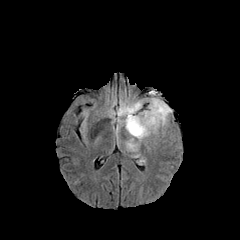
FLAIR MRI.
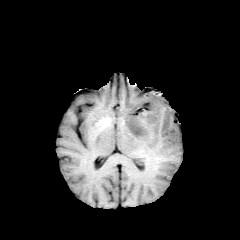
T1-weighted MRI.
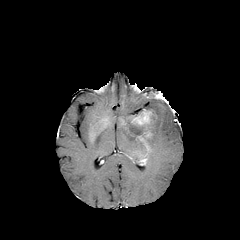
Same slice, post-contrast T1-weighted MRI.
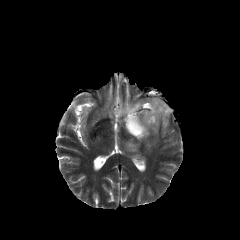
T2-weighted MRI.
{
  "edema": [
    "[113, 90, 172, 157]"
  ],
  "non-enhancing_tumor_core": [
    "[129, 109, 155, 138]"
  ],
  "enhancing_tumor": [
    "[132, 112, 150, 124]"
  ]
}